Chest, 512x512, CT scan slice
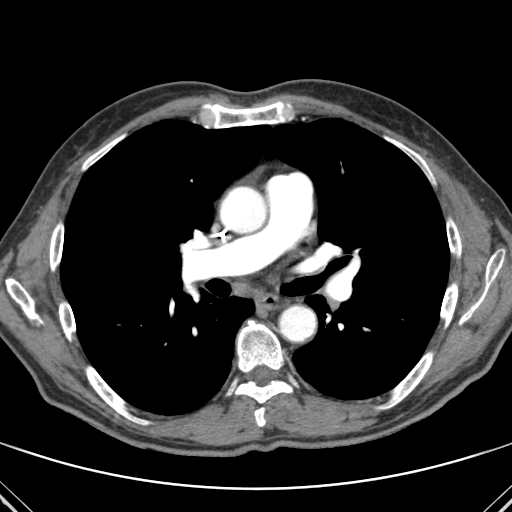
bone: box(237, 320, 284, 373); box(59, 302, 75, 340); box(49, 223, 63, 270); box(459, 254, 503, 324); box(227, 380, 292, 426); box(440, 283, 457, 326); box(86, 366, 148, 424); box(185, 281, 198, 300); box(385, 137, 429, 172); box(6, 278, 42, 323); box(203, 102, 290, 128); box(447, 219, 461, 256); box(188, 267, 201, 277); box(82, 135, 124, 169); box(386, 352, 432, 407) | lung: box(60, 118, 449, 414)